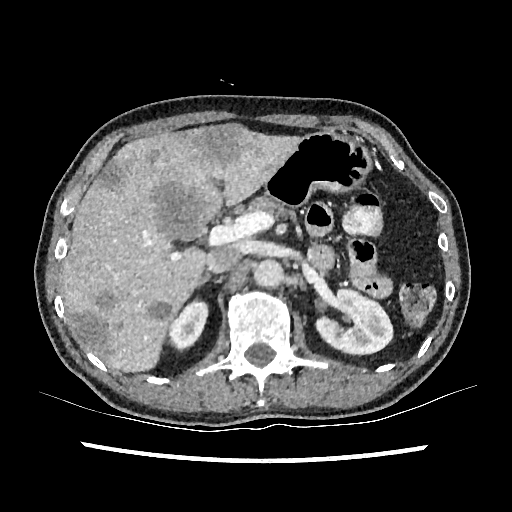

Image size 512x512 | CT
Annotated regions:
* focal liver lesion: <box>262,164,273,173</box>, <box>147,301,172,320</box>, <box>146,149,160,164</box>, <box>184,125,251,167</box>, <box>96,158,131,188</box>, <box>153,181,205,241</box>, <box>69,312,112,354</box>, <box>95,290,117,310</box>
* kidney: <box>170,303,207,347</box>, <box>317,287,394,358</box>
* liver: <box>63,131,299,371</box>